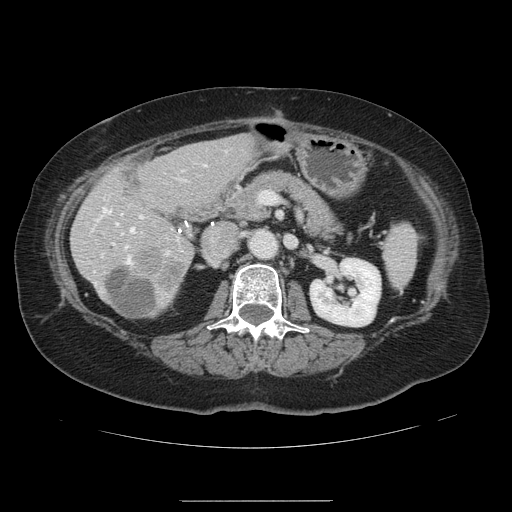

Liver | 512x512 | CT scan slice
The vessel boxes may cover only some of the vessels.
12 hepatic vessel regions appear at 202:163:205:165, 165:250:168:254, 125:257:131:263, 103:207:109:213, 116:223:117:224, 130:227:134:231, 124:245:127:248, 101:253:102:255, 177:178:185:181, 235:185:238:187, 96:216:100:220, 139:214:142:217. 2 liver tumor regions are bounded by 109:269:160:315, 138:247:186:290.